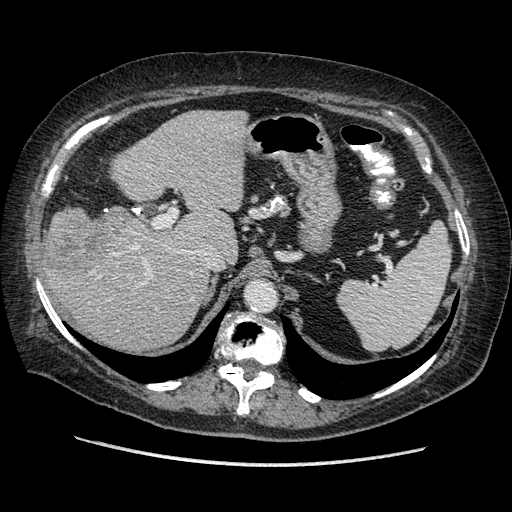
CT image, Liver
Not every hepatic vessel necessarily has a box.
Liver tumor: bounding box box=[47, 212, 123, 272].
Hepatic vessel: bounding box box=[132, 246, 136, 248].